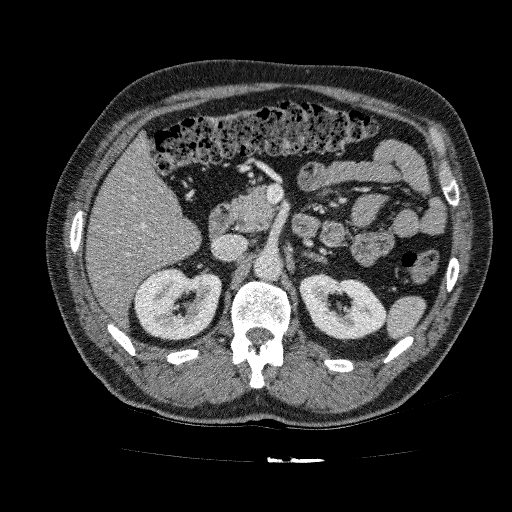

Abdomen; Computed tomography

kidney:
  - [x1=135, y1=269, x2=220, y2=338]
  - [x1=300, y1=275, x2=385, y2=338]
liver:
  - [x1=86, y1=132, x2=201, y2=328]